CT slice | Field of view 442 mm wide, 2.50 mm slice spacing | Image size 512x512
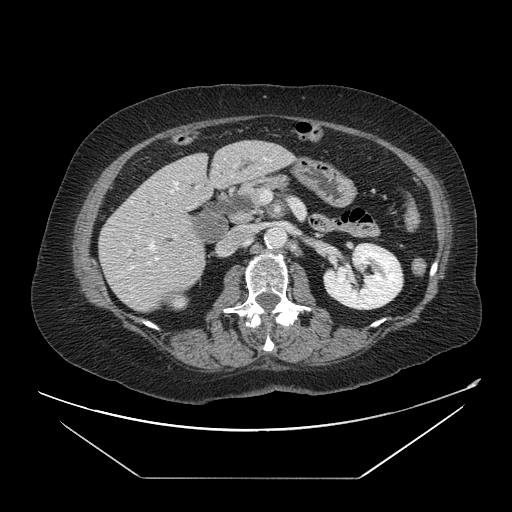

pancreas:
  - 241:177:286:202